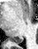

Image size 38x49; MRI slice
* posterior hippocampus: (left=10, top=37, right=23, bottom=43)